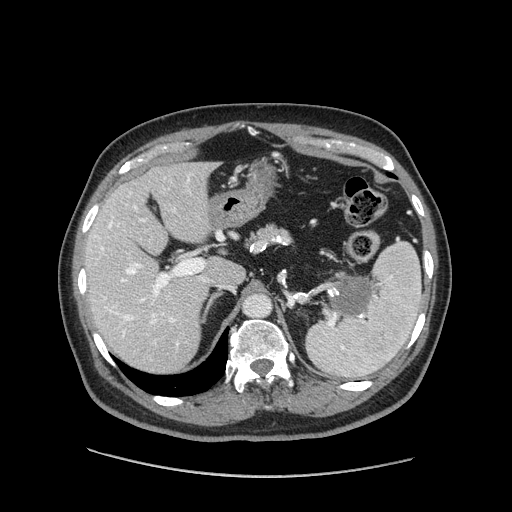

CT scan slice

pancreas:
  - box=[246, 225, 289, 246]
pancreatic_tumor:
  - box=[331, 276, 371, 313]